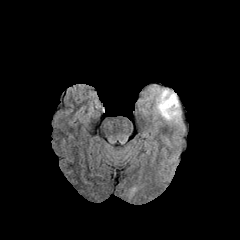
FLAIR MR.
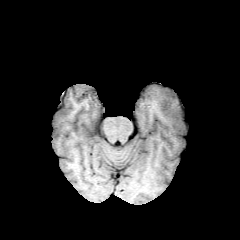
T1-weighted MR image.
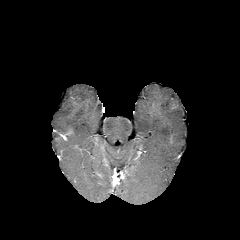
Post-contrast T1-weighted MRI.
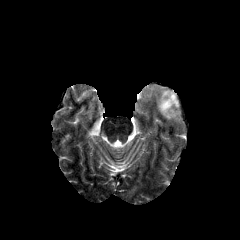
T2-weighted MR image of the same slice.
{"edema": ["x1=138, y1=84, x2=185, y2=134"]}